Field of view 240 mm wide, 1.00 mm slice spacing
FLAIR MRI.
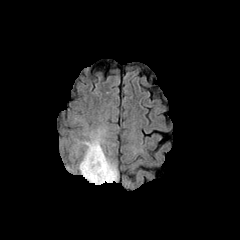
T1-weighted magnetic resonance.
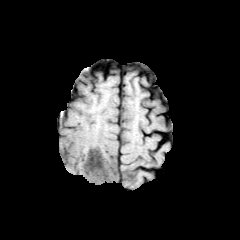
Post-contrast T1-weighted magnetic resonance.
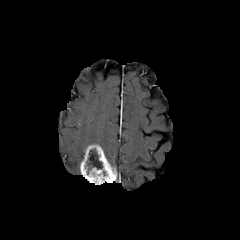
T2-weighted magnetic resonance.
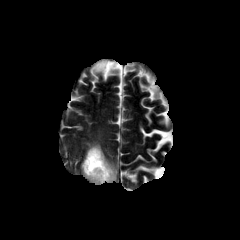
Segmented structures:
- non-enhancing tumor core: <box>86,150,103,169</box>
- enhancing tumor: <box>80,144,117,184</box>
- edema: <box>66,164,76,173</box>, <box>72,123,119,180</box>